CT

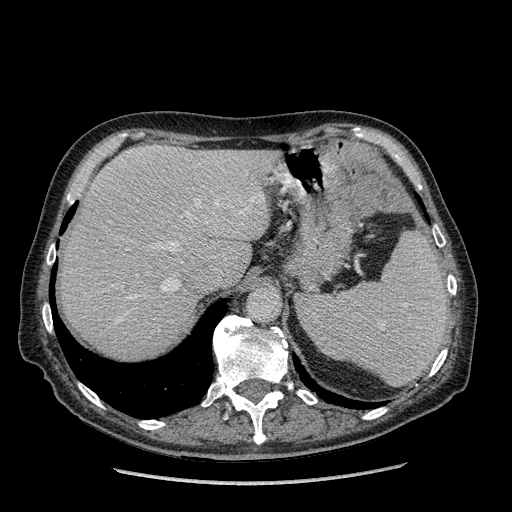
The liver lies within 61:145:277:360.